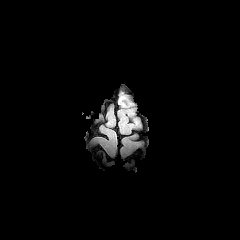
FLAIR MRI.
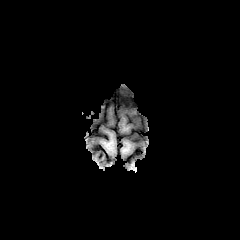
T1-weighted magnetic resonance of the same slice.
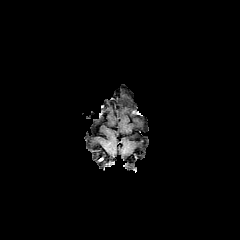
Post-contrast T1-weighted MR image of the same slice.
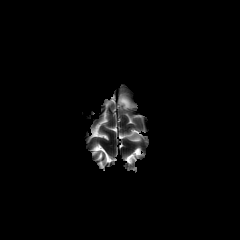
Same slice, T2-weighted magnetic resonance.
edema:
  - [119,95,126,107]